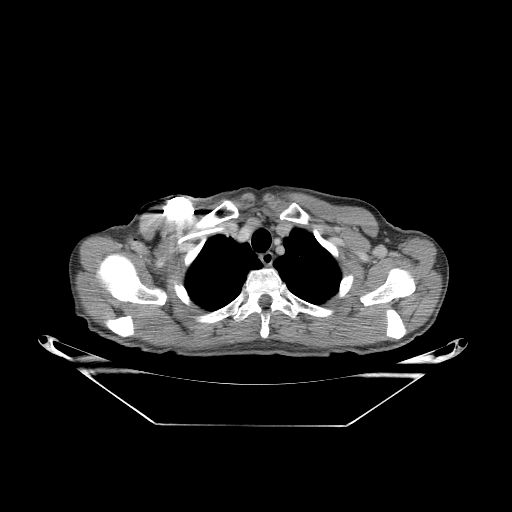

CT; Image size 512x512; Thorax
11 bone regions appear at (left=234, top=269, right=298, bottom=336), (left=280, top=203, right=336, bottom=255), (left=386, top=310, right=405, bottom=338), (left=198, top=308, right=227, bottom=322), (left=163, top=197, right=238, bottom=264), (left=97, top=254, right=166, bottom=304), (left=360, top=268, right=415, bottom=305), (left=106, top=316, right=133, bottom=336), (left=340, top=275, right=352, bottom=295), (left=174, top=283, right=189, bottom=303), (left=303, top=302, right=331, bottom=316). 2 lung regions appear at (left=274, top=227, right=341, bottom=304), (left=184, top=234, right=261, bottom=310).